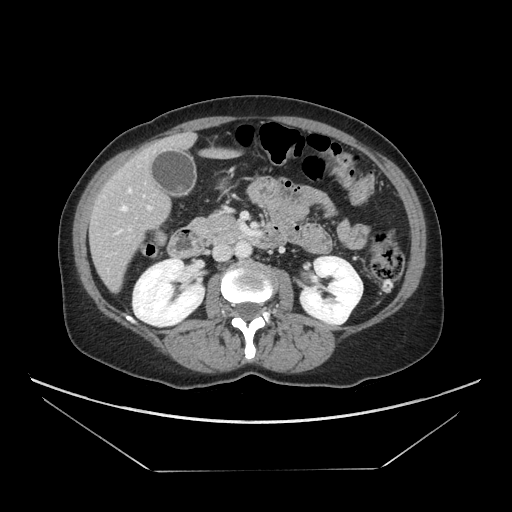
Computed tomography.

pancreas: (191,211,244,245)